Slice 114/155; 240x240 px
FLAIR MR.
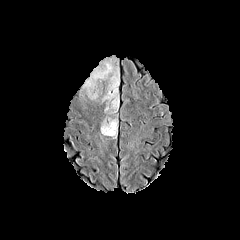
T1-weighted MR image.
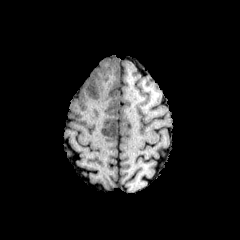
Post-contrast T1-weighted MR.
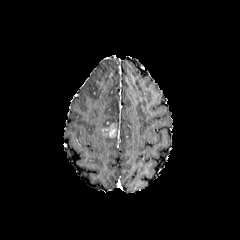
T2-weighted magnetic resonance.
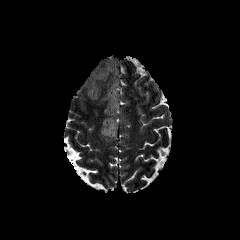
{
  "enhancing_tumor": [
    "box(109, 123, 116, 137)"
  ],
  "edema": [
    "box(85, 62, 115, 89)",
    "box(104, 67, 119, 113)"
  ]
}